CT image | Field of view 329 mm wide, 3.00 mm slice spacing 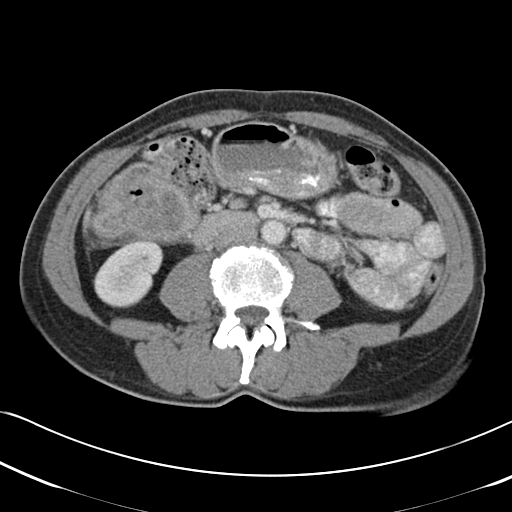
The colon tumor is at <box>93,154,198,241</box>.